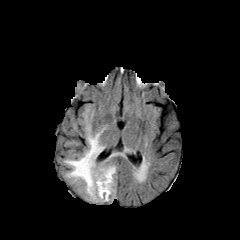
FLAIR MR image.
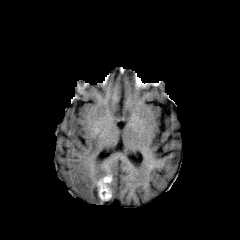
T1-weighted magnetic resonance.
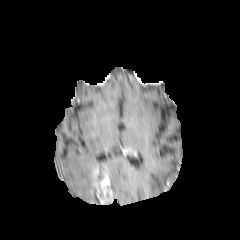
Post-contrast T1-weighted magnetic resonance.
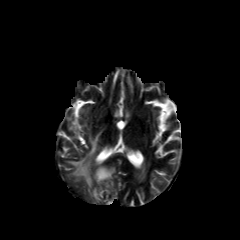
Same slice, T2-weighted magnetic resonance.
Brain
2 enhancing tumor regions are located at (93, 167, 99, 179), (96, 166, 112, 201). The non-enhancing tumor core is located at (97, 165, 105, 183). 2 edema regions are bounded by (107, 165, 115, 199), (64, 123, 109, 203).